CT, Abdomen, 512x512 px
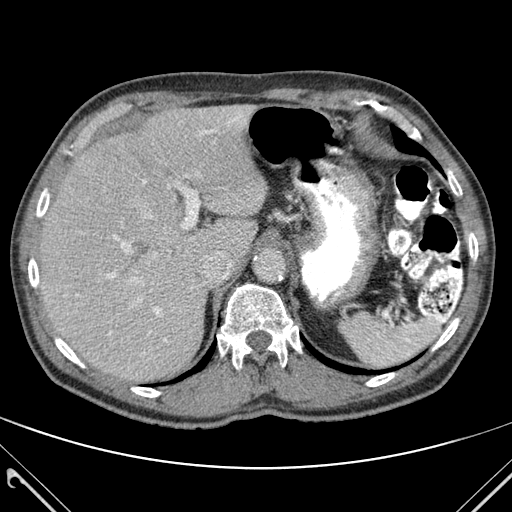
Segmented structures:
* liver: 40,105,267,381
* lung: 305,342,366,373; 391,126,439,169; 182,347,213,377
* bone: 411,129,420,138; 433,318,458,350; 217,284,301,368; 131,387,159,397; 28,259,38,286; 56,338,84,367; 366,373,394,386; 37,189,48,218; 469,233,477,258; 448,171,461,194